Slice 69 of 155. Brain.
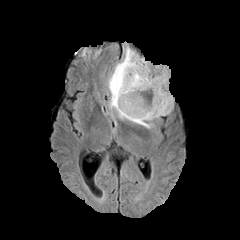
FLAIR magnetic resonance.
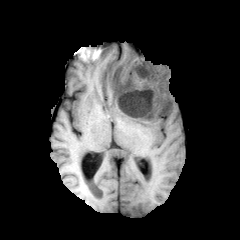
Same slice, T1-weighted magnetic resonance.
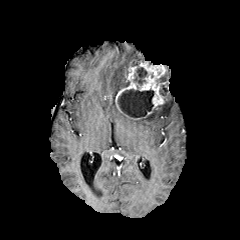
Post-contrast T1-weighted MR.
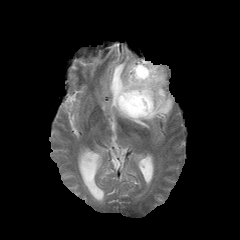
T2-weighted MRI.
The enhancing tumor is located at (left=114, top=60, right=170, bottom=119). The edema is bounded by (left=104, top=47, right=172, bottom=128). 3 non-enhancing tumor core regions appear at (left=159, top=85, right=168, bottom=96), (left=118, top=89, right=154, bottom=116), (left=134, top=67, right=147, bottom=84).